Head
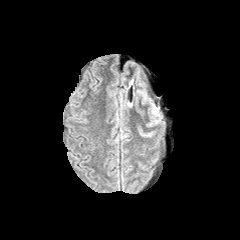
FLAIR MRI.
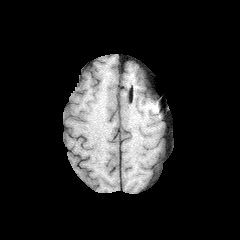
Same slice, T1-weighted MRI.
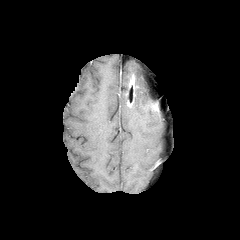
Same slice, post-contrast T1-weighted magnetic resonance.
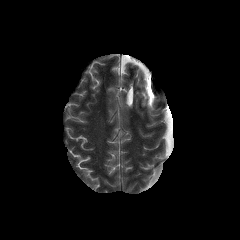
T2-weighted MR of the same slice.
Findings:
• edema: 148:105:156:117, 130:77:149:104